Slice index 146, Computed tomography, Field of view 380 mm wide, 2.50 mm slice spacing
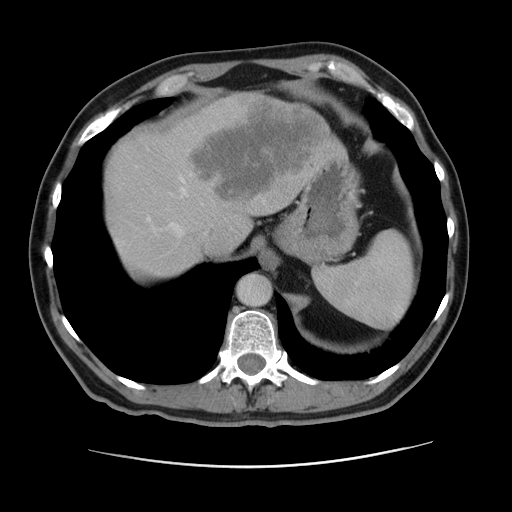

The hepatic lesion is located at [189, 98, 327, 203]. The liver is located at [103, 95, 329, 282].